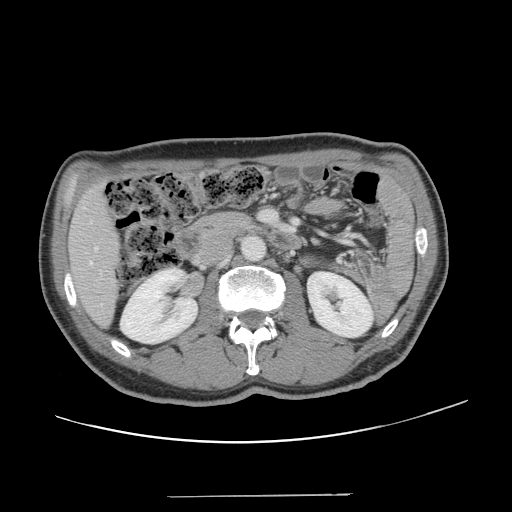

512x512. CT scan slice. Abdomen. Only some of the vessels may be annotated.
Findings:
- hepatic vessel: [x1=90, y1=261, x2=92, y2=264], [x1=94, y1=247, x2=97, y2=250], [x1=90, y1=222, x2=91, y2=223]